CT | Slice 18/48 | Abdomen
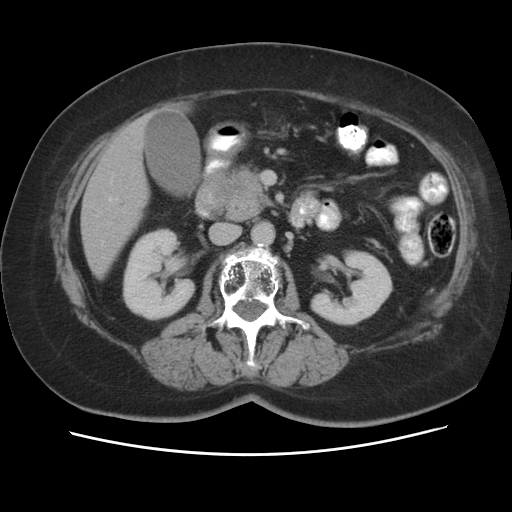
Pancreas: bounding box <box>201,168,270,221</box>.
Pancreatic tumor: bounding box <box>220,178,249,202</box>.